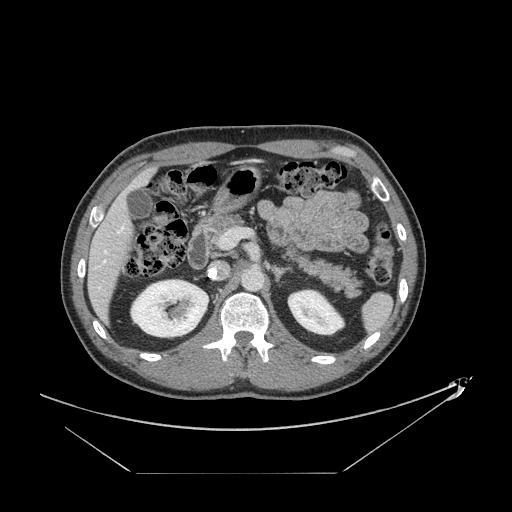
CT image. 2 pancreas regions are bounded by box(209, 214, 243, 248); box(284, 246, 360, 297).